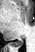
Magnetic resonance | 35x52 px

The posterior hippocampus is bounded by l=10, t=39, r=22, b=45.